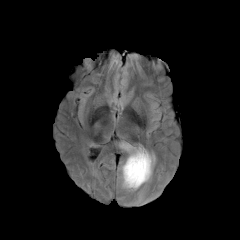
FLAIR MRI.
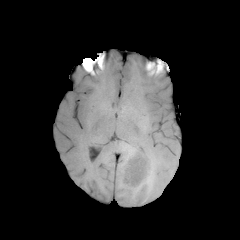
T1-weighted MR.
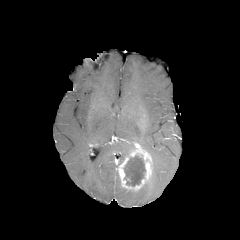
Post-contrast T1-weighted MR image.
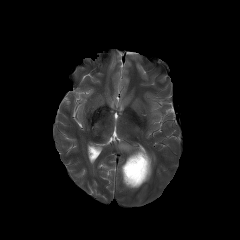
T2-weighted magnetic resonance.
Image size 240x240, Head
Enhancing tumor: (119, 148, 151, 189).
Edema: (125, 145, 135, 154).
Non-enhancing tumor core: (124, 154, 145, 185).